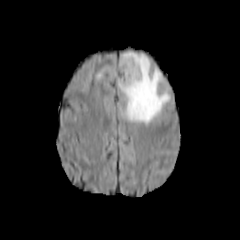
FLAIR magnetic resonance.
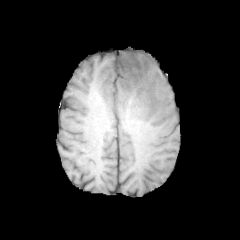
Same slice, T1-weighted MR image.
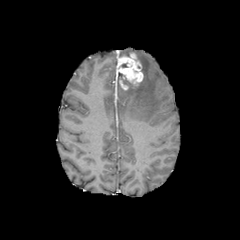
Post-contrast T1-weighted MR.
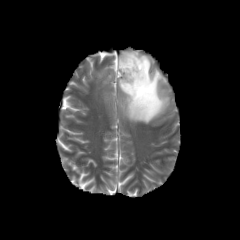
T2-weighted MR image.
Head.
Non-enhancing tumor core at (left=122, top=80, right=135, bottom=89).
Enhancing tumor at (left=116, top=53, right=143, bottom=89).
Edema at (left=119, top=53, right=169, bottom=124).